Computed tomography. 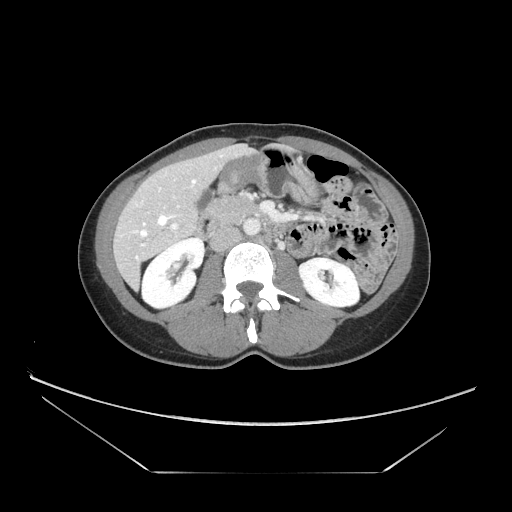 pancreas: <box>211,193,259,225</box>